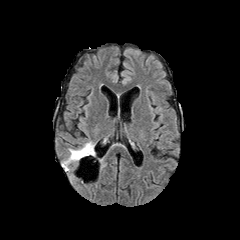
FLAIR MR image.
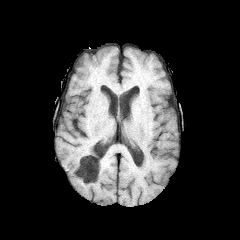
T1-weighted MR.
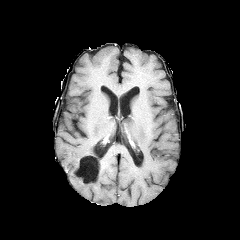
Same slice, post-contrast T1-weighted magnetic resonance.
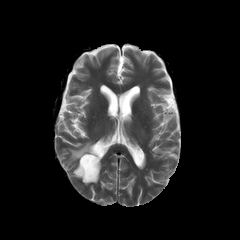
T2-weighted MRI.
240x240
Non-enhancing tumor core = x1=78, y1=144, x2=94, y2=162.
Edema = x1=61, y1=141, x2=95, y2=172.